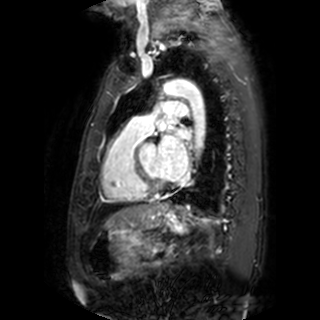
MR image.
2 left atrium regions are located at box=[157, 130, 191, 180]; box=[166, 115, 175, 123].